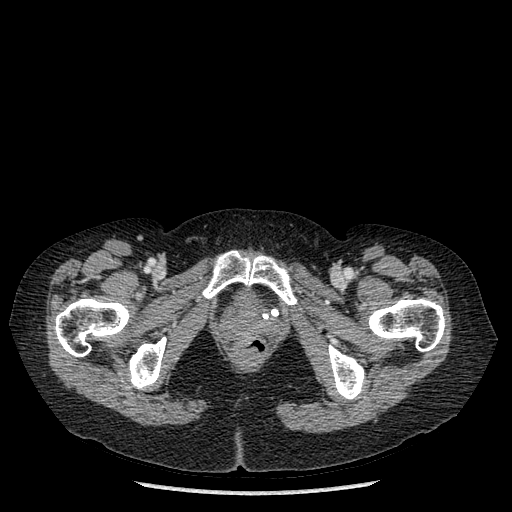
Image size 512x512; CT slice
{"bone": ["128, 337, 166, 389", "368, 298, 445, 351", "54, 298, 130, 356", "202, 251, 296, 305", "328, 338, 365, 399"]}